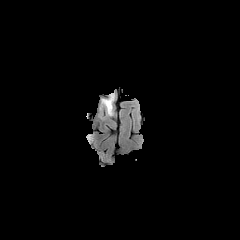
FLAIR MR.
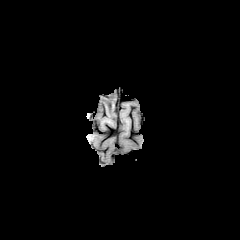
T1-weighted MRI.
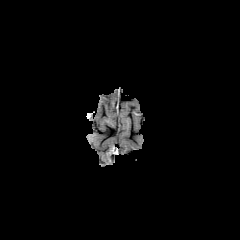
Same slice, post-contrast T1-weighted MR image.
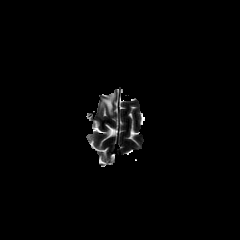
T2-weighted magnetic resonance of the same slice.
{"non-enhancing_tumor_core": ["(101,95,114,115)"], "edema": ["(100,107,113,117)"]}